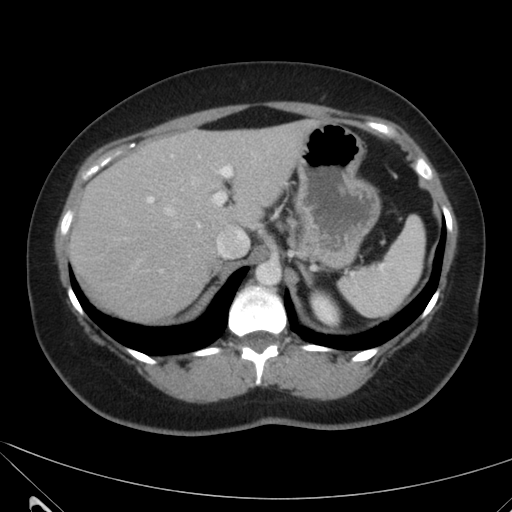

CT image

liver: box=[68, 120, 319, 321] | kidney: box=[314, 297, 334, 322]